Cardiac. MRI slice.
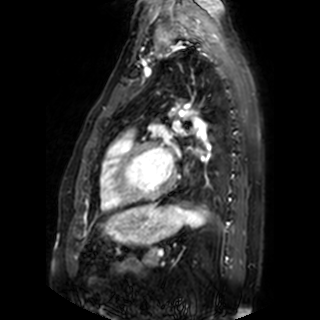 Segmented structures:
- left atrium: (x1=166, y1=150, x2=171, y2=162), (x1=174, y1=123, x2=181, y2=131)